Abdomen. Field of view 385x385 mm. 512x512. Slice index 313. Computed tomography. 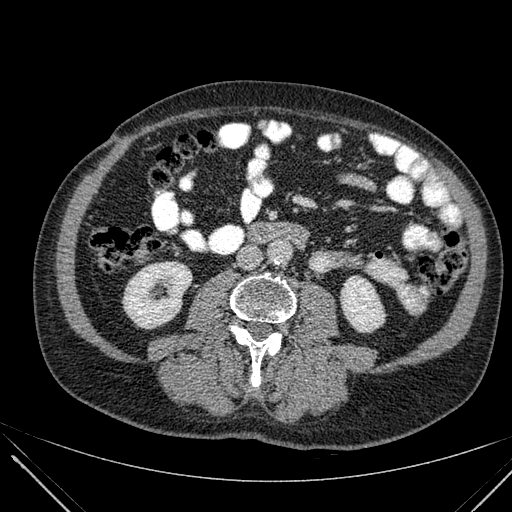
Kidney = 341, 276, 384, 331; 123, 262, 191, 328.